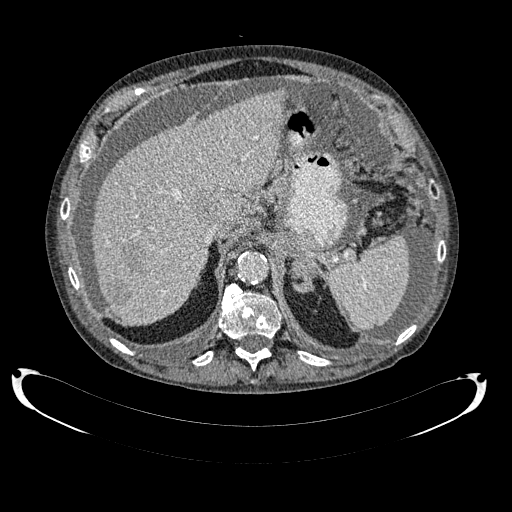

Liver, CT slice
Liver lesion — (x1=109, y1=280, x2=129, y2=303), (x1=232, y1=157, x2=239, y2=165), (x1=122, y1=244, x2=143, y2=274), (x1=192, y1=198, x2=213, y2=221).
Liver — (x1=92, y1=89, x2=287, y2=325).